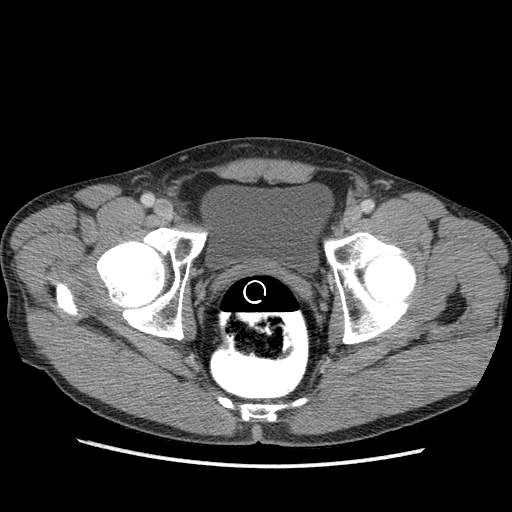
CT.
Urinary bladder: bounding box [200,183,333,272].